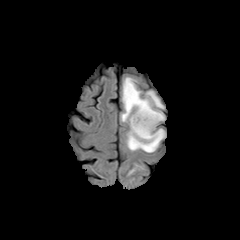
FLAIR magnetic resonance.
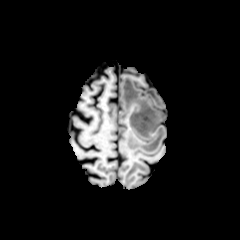
T1-weighted magnetic resonance of the same slice.
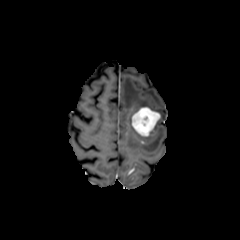
Post-contrast T1-weighted MRI.
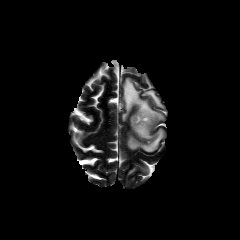
T2-weighted MR image of the same slice.
Head; 240x240
The enhancing tumor lies within l=131, t=107, r=160, b=136. 2 edema regions are bounded by l=127, t=116, r=165, b=152; l=121, t=77, r=164, b=121.